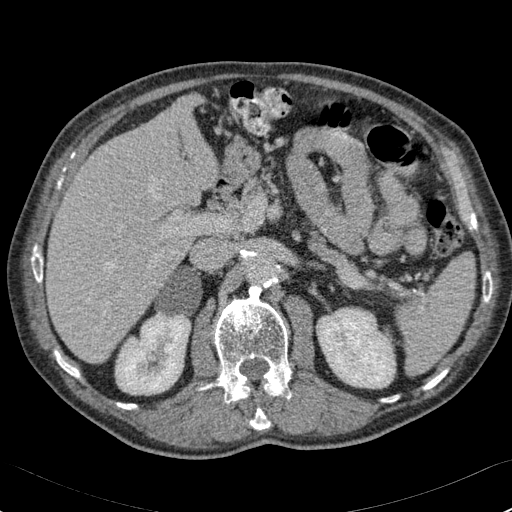 CT

• kidney: (left=116, top=313, right=190, bottom=394), (left=316, top=308, right=395, bottom=388)
• liver: (left=47, top=95, right=215, bottom=362)